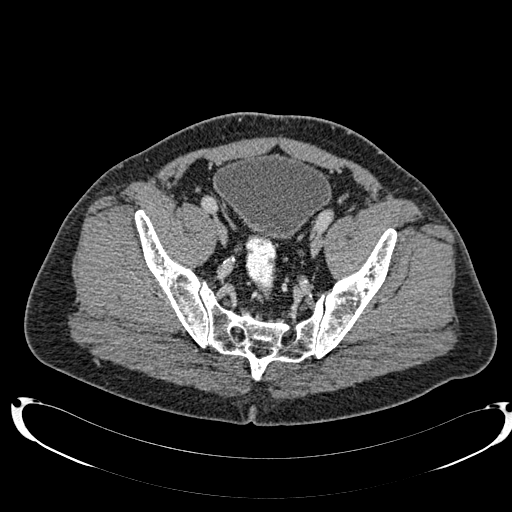 CT
Urinary bladder: bounding box box=[215, 153, 331, 239].